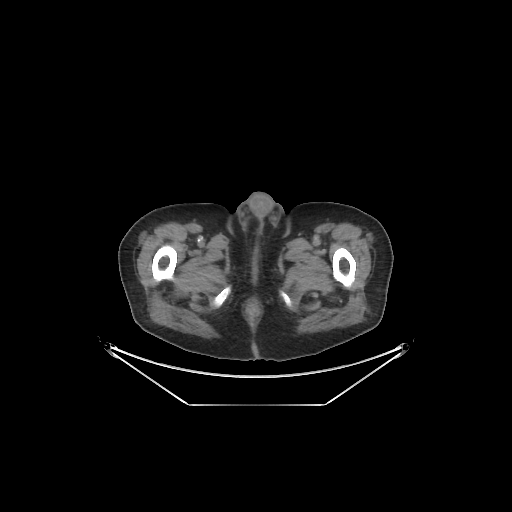

CT. 512x512 px.
Bone at [x1=282, y1=292, x2=291, y2=305], [x1=333, y1=247, x2=355, y2=287], [x1=213, y1=287, x2=229, y2=306], [x1=152, y1=245, x2=176, y2=281].